Image size 240x240 | Field of view 240x240 mm
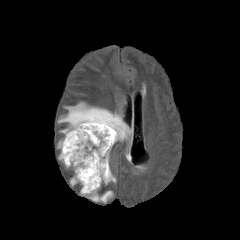
FLAIR MRI.
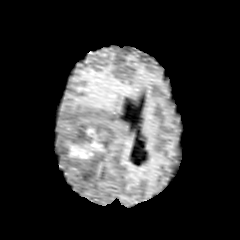
Same slice, T1-weighted MRI.
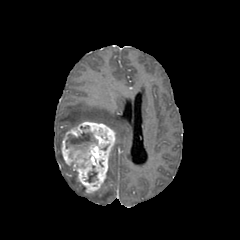
Post-contrast T1-weighted magnetic resonance of the same slice.
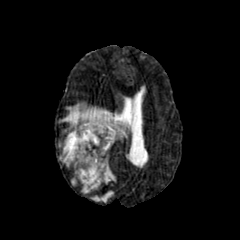
T2-weighted MR.
{"non-enhancing_tumor_core": ["(left=68, top=133, right=93, bottom=144)"], "enhancing_tumor": ["(left=61, top=120, right=117, bottom=194)"], "edema": ["(left=58, top=102, right=128, bottom=140)", "(left=88, top=191, right=113, bottom=202)", "(left=58, top=141, right=68, bottom=169)", "(left=105, top=165, right=116, bottom=184)", "(left=70, top=172, right=76, bottom=186)"]}